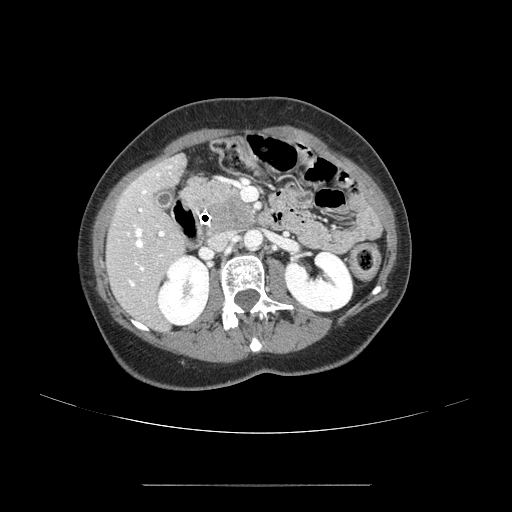
Abdomen; CT image

Pancreatic tumor: x1=209 y1=195 x2=250 y2=232.
Pancreas: x1=183 y1=177 x2=255 y2=240.